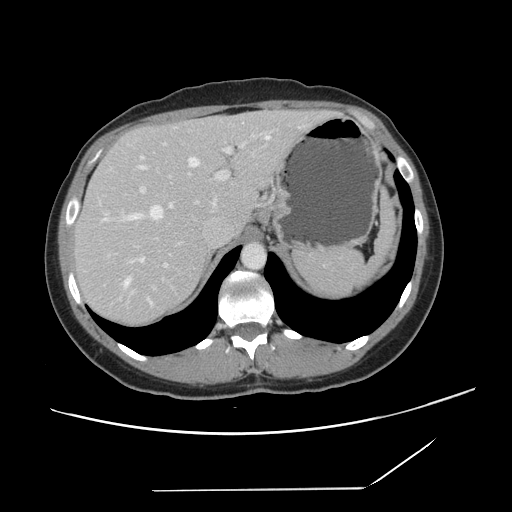
CT

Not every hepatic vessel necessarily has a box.
The largest 15 hepatic vessel regions (of 21) are located at x1=241 y1=143 x2=245 y2=145, x1=262 y1=133 x2=269 y2=139, x1=122 y1=211 x2=141 y2=219, x1=140 y1=188 x2=145 y2=192, x1=148 y1=299 x2=152 y2=305, x1=216 y1=171 x2=228 y2=179, x1=189 y1=158 x2=198 y2=166, x1=149 y1=205 x2=162 y2=218, x1=102 y1=213 x2=108 y2=220, x1=139 y1=166 x2=145 y2=168, x1=138 y1=258 x2=143 y2=261, x1=123 y1=278 x2=129 y2=286, x1=222 y1=147 x2=231 y2=153, x1=169 y1=203 x2=172 y2=207, x1=163 y1=263 x2=167 y2=266.